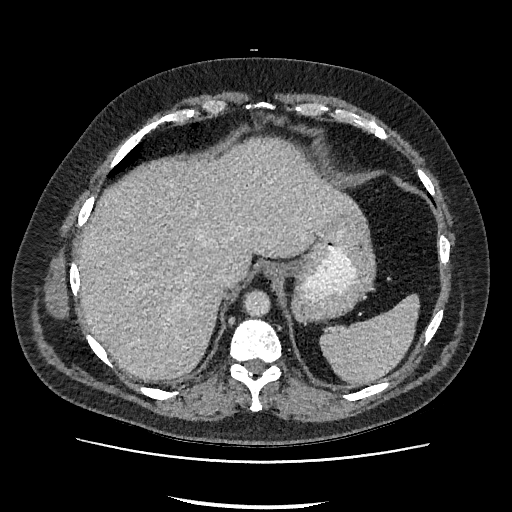
Abdomen; CT slice
The liver lies within <bbox>80, 141, 358, 378</bbox>.